CT; Slice 87 of 195; 512x512 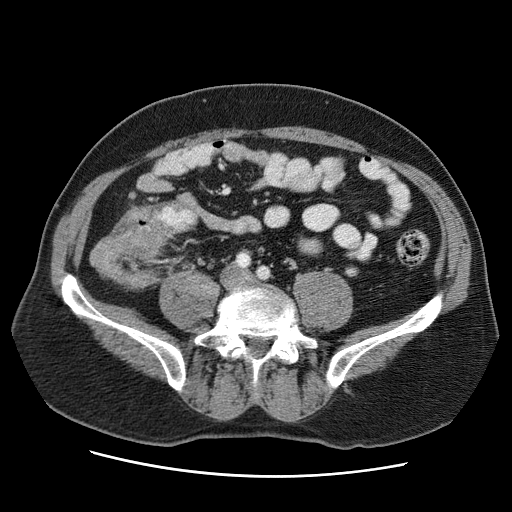

{"colon_tumor": ["90:201:173:287"]}